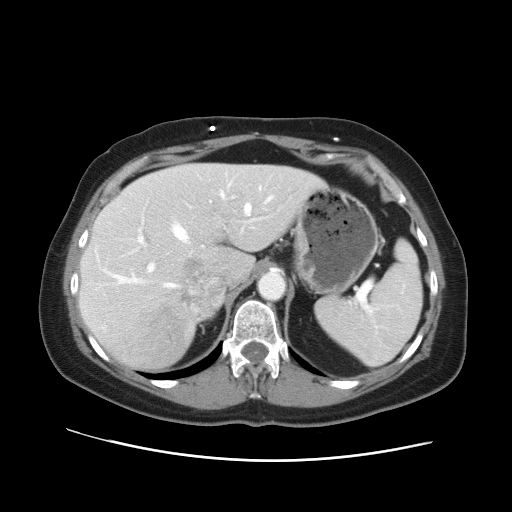

CT, 512x512
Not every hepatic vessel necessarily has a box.
liver_tumor:
  - (left=180, top=255, right=214, bottom=313)
hepatic_vessel:
  - (left=258, top=185, right=260, bottom=188)
  - (left=139, top=238, right=145, bottom=246)
  - (left=113, top=275, right=139, bottom=282)
  - (left=165, top=283, right=174, bottom=286)
  - (left=171, top=219, right=189, bottom=243)
  - (left=241, top=201, right=264, bottom=232)
  - (left=148, top=264, right=153, bottom=271)
  - (left=128, top=249, right=137, bottom=253)
  - (left=137, top=227, right=141, bottom=235)